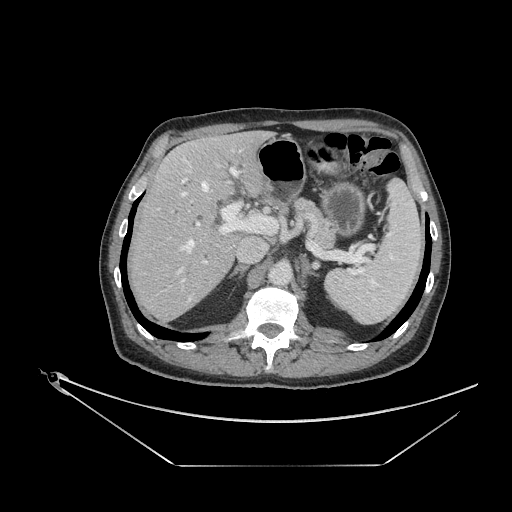

CT, 512x512 px

The pancreas appears at rect(295, 199, 336, 249).